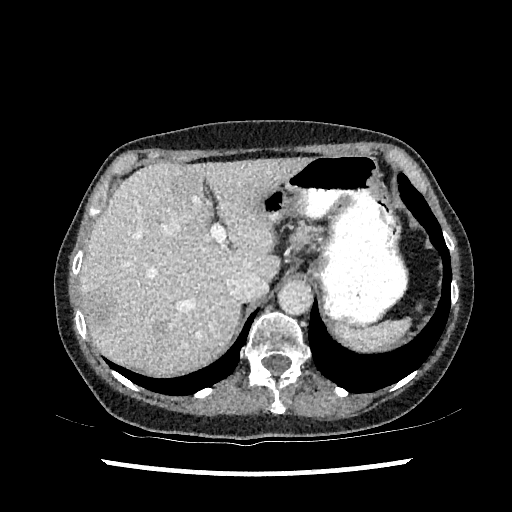
CT scan slice. Hepatic lesion at [x1=173, y1=173, x2=198, y2=197], [x1=156, y1=322, x2=166, y2=332], [x1=84, y1=288, x2=116, y2=327].
Liver at [x1=79, y1=157, x2=310, y2=374].